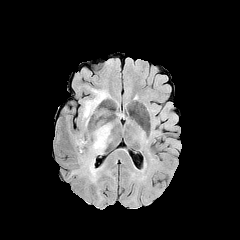
FLAIR MR image.
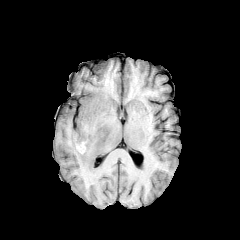
T1-weighted MR image of the same slice.
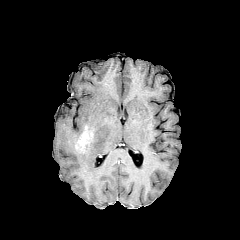
Post-contrast T1-weighted MR image.
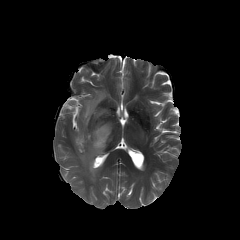
T2-weighted magnetic resonance.
240x240.
The enhancing tumor appears at [75, 132, 91, 153]. 2 edema regions are bounded by [81, 88, 111, 126], [81, 123, 112, 181].